Field of view 240x240 mm.
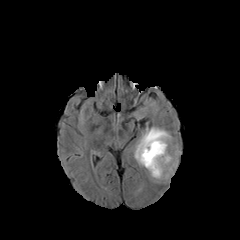
FLAIR MR.
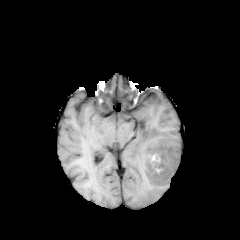
T1-weighted magnetic resonance of the same slice.
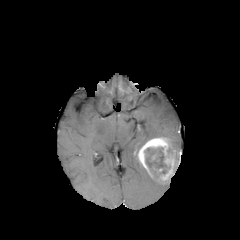
Same slice, post-contrast T1-weighted magnetic resonance.
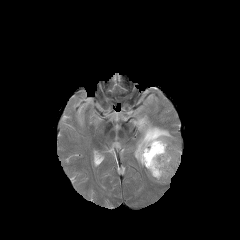
T2-weighted MR.
The enhancing tumor is at [x1=137, y1=137, x2=178, y2=183]. The non-enhancing tumor core lies within [x1=145, y1=147, x2=170, y2=183]. The edema appears at [x1=131, y1=121, x2=181, y2=168].